Computed tomography; Slice 47 of 55; Abdomen 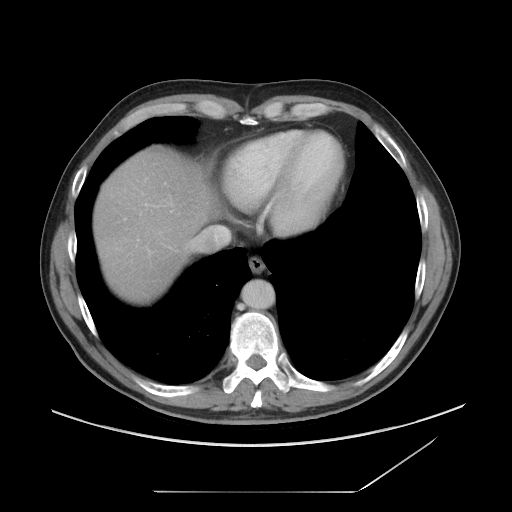
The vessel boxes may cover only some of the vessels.
The hepatic vessel is at {"x1": 210, "y1": 227, "x2": 224, "y2": 236}.